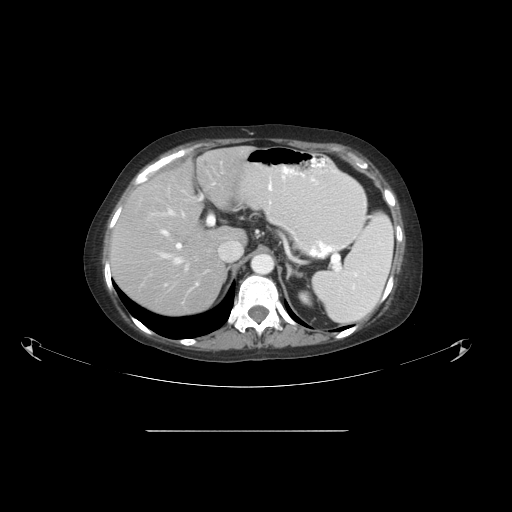 Computed tomography. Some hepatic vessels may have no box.
13 hepatic vessel regions appear at <box>218,244,222,254</box>, <box>160,230,168,235</box>, <box>152,209,174,215</box>, <box>176,243,181,249</box>, <box>182,212,184,216</box>, <box>185,264,188,270</box>, <box>195,282,198,285</box>, <box>174,257,183,263</box>, <box>220,162,221,164</box>, <box>212,182,214,184</box>, <box>199,195,203,200</box>, <box>160,253,172,258</box>, <box>221,172,223,173</box>.